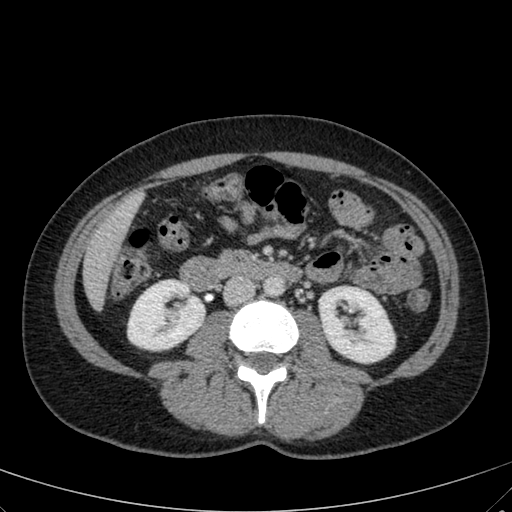
CT scan slice
Kidney: x1=128, y1=280, x2=204, y2=349; x1=320, y1=287, x2=394, y2=362.
Liver: x1=83, y1=201, x2=133, y2=310.